240x240 px, Brain
FLAIR MR.
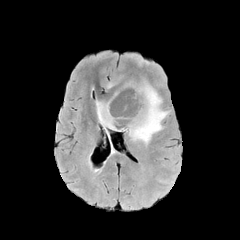
T1-weighted MR image.
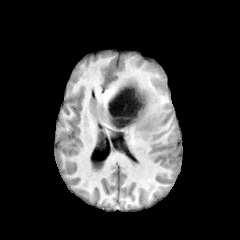
Post-contrast T1-weighted magnetic resonance.
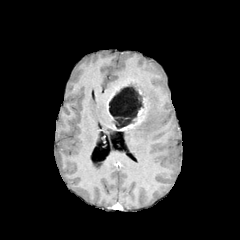
T2-weighted magnetic resonance.
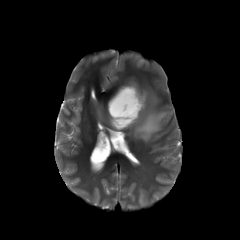
• non-enhancing tumor core: rect(108, 85, 144, 129)
• edema: rect(96, 101, 121, 153); rect(123, 85, 168, 143)
• enhancing tumor: rect(120, 109, 143, 129); rect(106, 93, 114, 118)